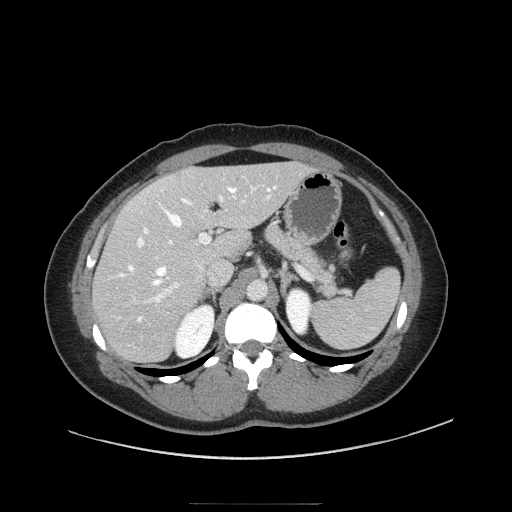

Abdomen. CT slice. Pancreas at <box>259,219,338,297</box>.